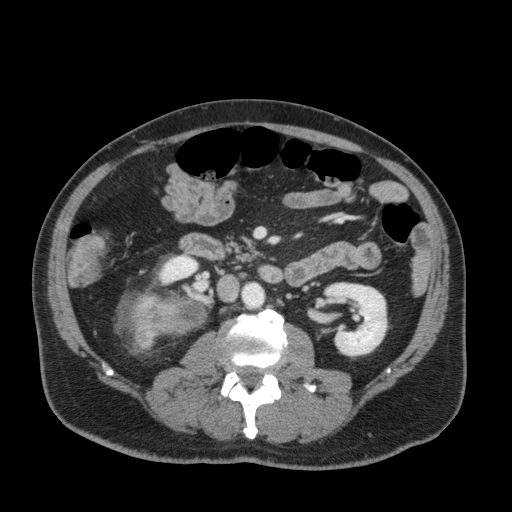 Computed tomography, Image size 512x512
{"kidney": ["<box>139,298,153,308</box>", "<box>325,283,386,355</box>", "<box>160,255,197,282</box>"]}